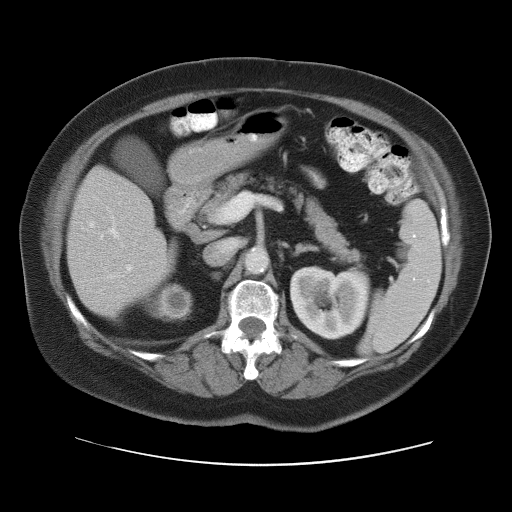 Abdomen, CT scan slice, 512x512 px
Annotated regions:
* spleen: l=369, t=203, r=441, b=350